Liver. Image size 512x512. CT image.
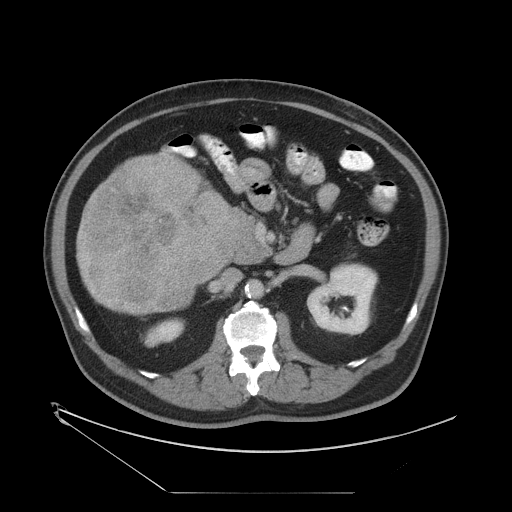
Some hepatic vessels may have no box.
• hepatic vessel: <bbox>92, 288, 94, 292</bbox>
• liver tumor: <bbox>83, 157, 252, 312</bbox>